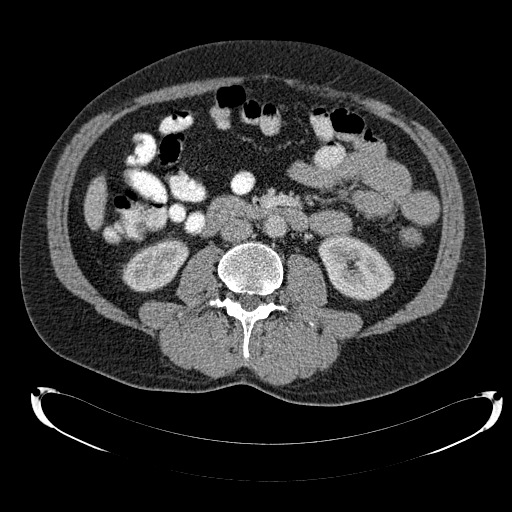

CT | Liver
kidney:
  - (left=319, top=234, right=392, bottom=299)
  - (left=123, top=241, right=186, bottom=290)
liver:
  - (left=85, top=177, right=104, bottom=228)